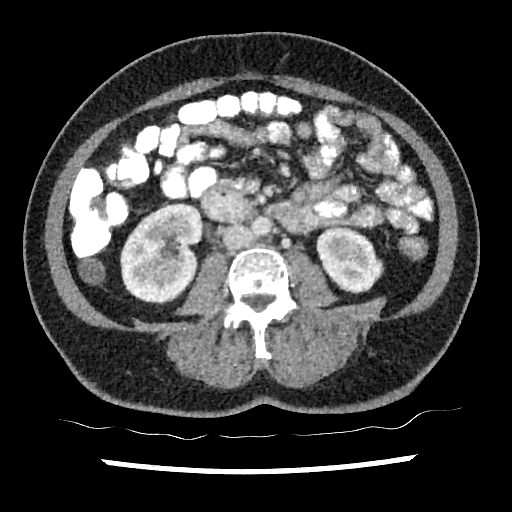 Computed tomography. 512x512 px.

Annotated regions:
- kidney: <box>317,228,380,291</box>, <box>121,204,201,301</box>